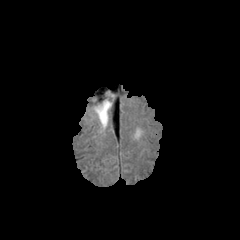
FLAIR MR image.
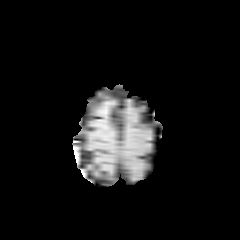
T1-weighted MR.
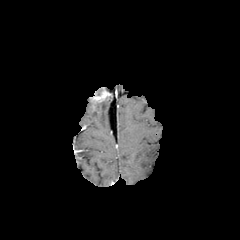
Post-contrast T1-weighted MR image of the same slice.
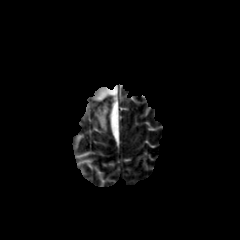
Same slice, T2-weighted MRI.
Annotated regions:
- edema: <box>91,98,111,132</box>